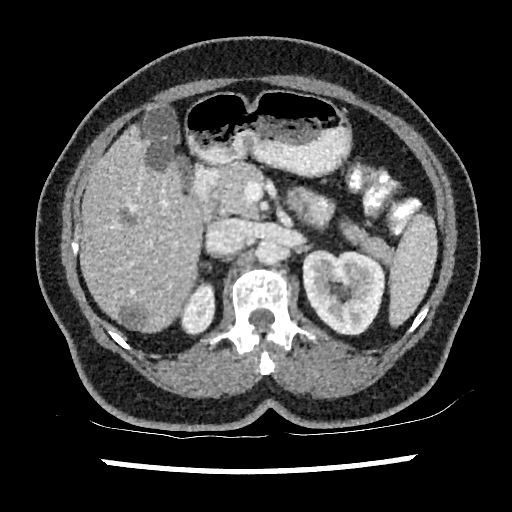 CT scan slice. 512x512 px.
3 focal liver lesion regions are bounded by 147:142:171:169, 120:210:135:223, 118:303:145:326. 2 kidney regions are bounded by 299:251:383:333, 183:286:213:332. The liver is at 80:126:201:330.